Slice index 49. CT. Field of view 371x371 mm. 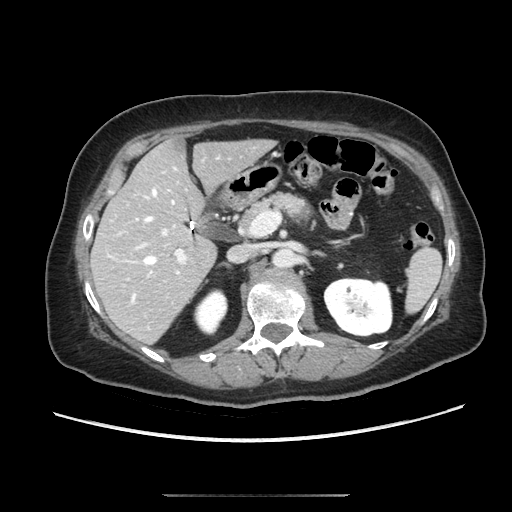 <segmentation>
  <pancreas>box(243, 195, 310, 227)</pancreas>
</segmentation>